Slice index 31, Image width 370 mm, 512x512, CT slice
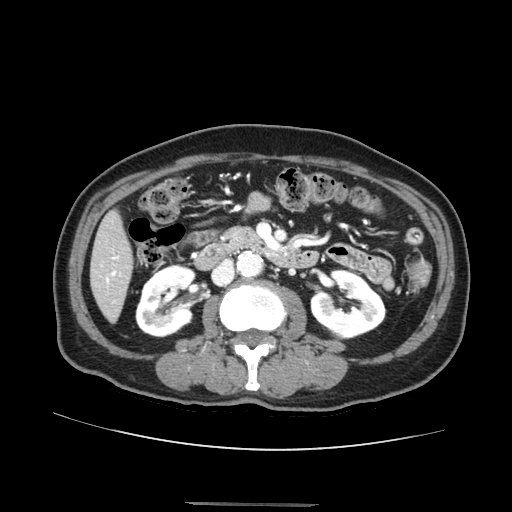

The pancreas is located at {"x1": 232, "y1": 228, "x2": 257, "y2": 243}.